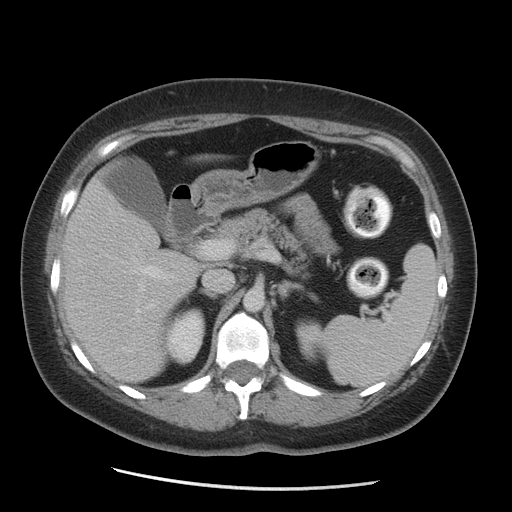

CT slice.

The kidney is bounded by <box>170,315,200,356</box>. The liver is bounded by <box>62,176,199,382</box>.